CT. 512x512.

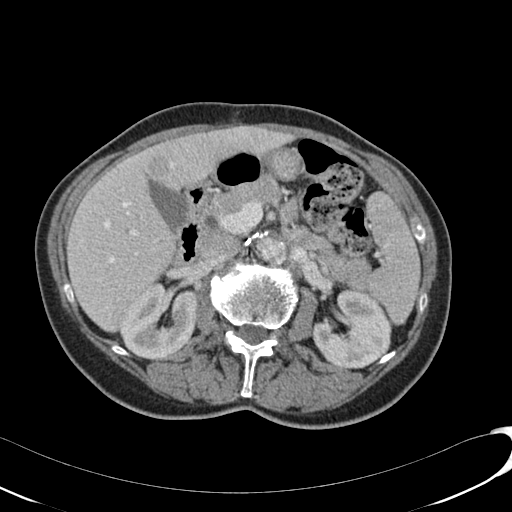

Annotated regions:
* kidney: (123,286,196,359), (313,290,388,368)
* liver lesion: (149,157,167,175), (215,147,237,160)
* liver: (68,127,294,330)